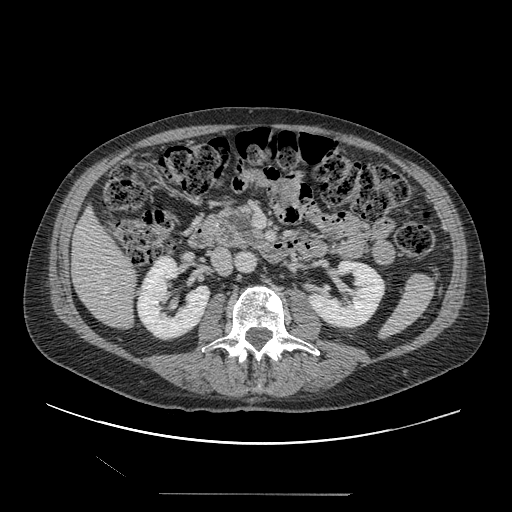 Computed tomography.
Pancreatic tumor: bounding box <box>229,214,252,234</box>.
Pancreas: bounding box <box>210,205,264,252</box>.